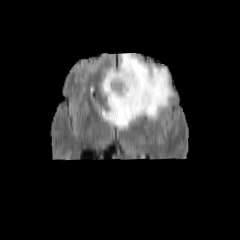
FLAIR MR image.
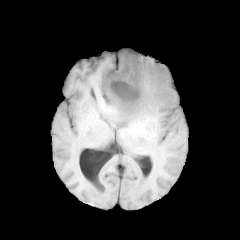
T1-weighted MR image.
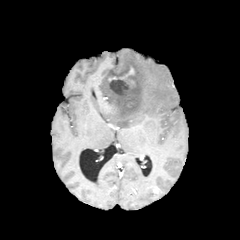
Same slice, post-contrast T1-weighted MR.
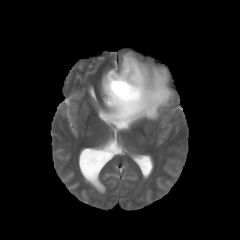
T2-weighted MR.
Brain
Segmented structures:
- non-enhancing tumor core: 104:66:143:108
- edema: 99:52:174:129